240x240 px. Slice 59/155.
FLAIR MR image.
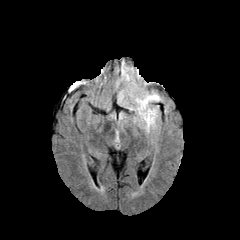
T1-weighted MR image.
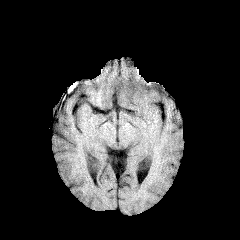
Post-contrast T1-weighted MRI.
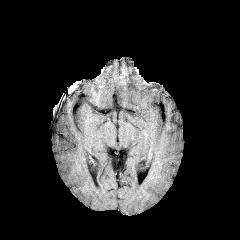
T2-weighted magnetic resonance.
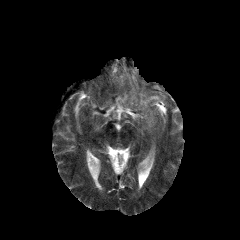
edema: [x1=135, y1=94, x2=160, y2=129]